Slice 48/155
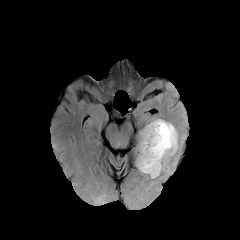
FLAIR MR image.
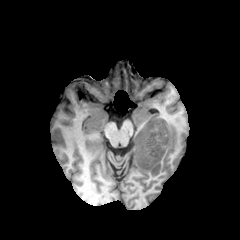
T1-weighted magnetic resonance of the same slice.
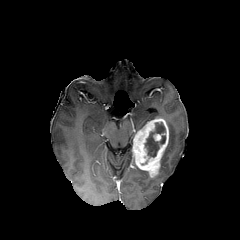
Post-contrast T1-weighted MRI.
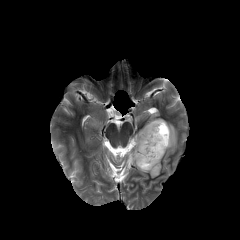
T2-weighted MR.
Annotated regions:
- non-enhancing tumor core: (x1=145, y1=122, x2=165, y2=157)
- edema: (x1=151, y1=121, x2=178, y2=178)
- enhancing tumor: (x1=132, y1=118, x2=168, y2=177), (x1=153, y1=134, x2=161, y2=141)